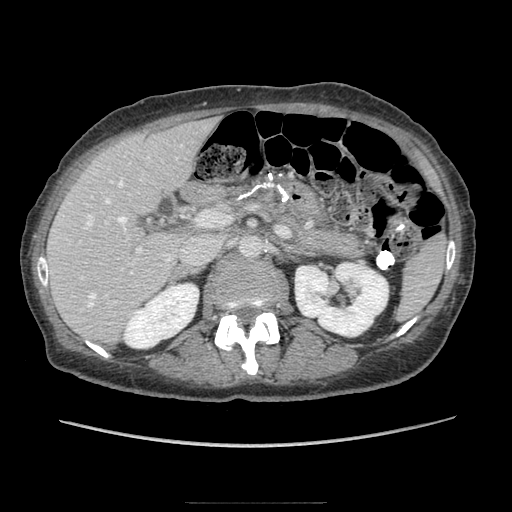
Computed tomography
The pancreas is at box=[298, 229, 363, 257].